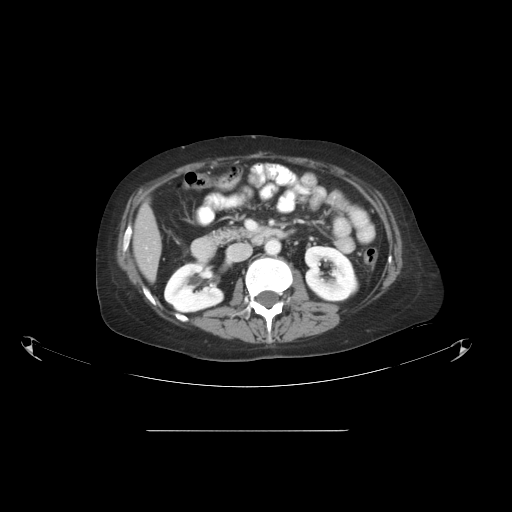 Liver | CT
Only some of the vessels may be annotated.
Segmented structures:
* hepatic vessel: [148,259,149,260]